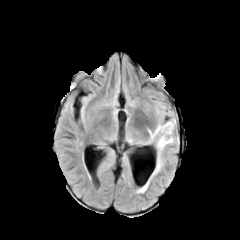
FLAIR MR image.
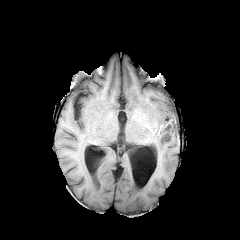
T1-weighted MRI of the same slice.
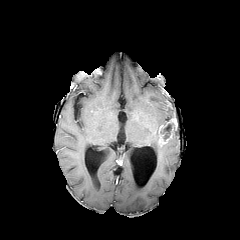
Post-contrast T1-weighted MR.
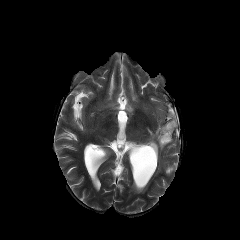
T2-weighted magnetic resonance.
240x240.
The enhancing tumor is bounded by region(158, 134, 171, 145). The non-enhancing tumor core lies within region(159, 118, 175, 138). 3 edema regions are located at region(143, 123, 176, 175); region(156, 108, 174, 125); region(137, 185, 147, 192).